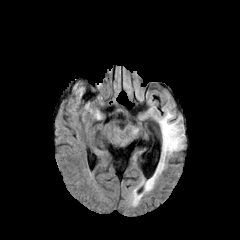
FLAIR magnetic resonance.
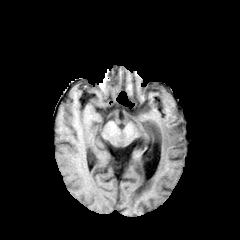
T1-weighted MR.
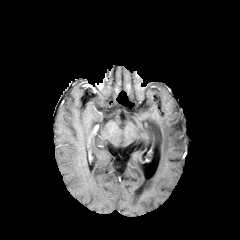
Post-contrast T1-weighted magnetic resonance of the same slice.
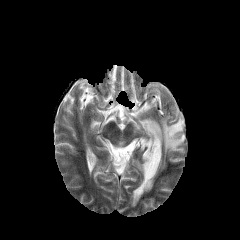
Same slice, T2-weighted MR image.
Image size 240x240
• edema: (129, 110, 184, 205)